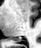 Hippocampus, 41x48, MRI
posterior hippocampus: <bbox>14, 39, 20, 41</bbox>